Image size 512x512, CT image, Field of view 360 mm wide, 2.50 mm slice spacing 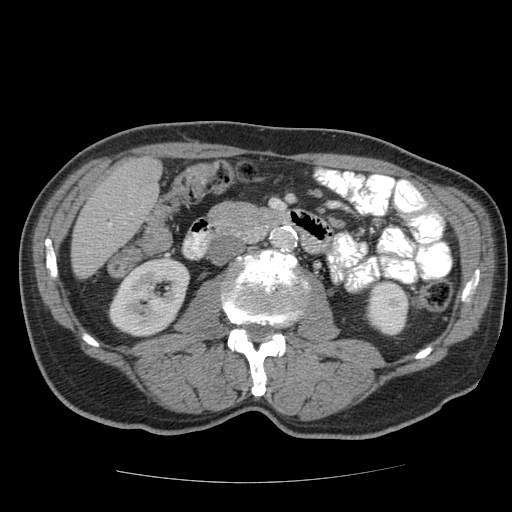

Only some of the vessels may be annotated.
Hepatic vessel — box=[108, 223, 110, 226].